FLAIR magnetic resonance.
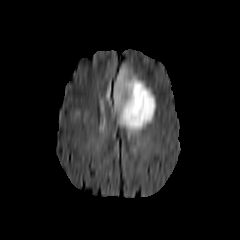
T1-weighted magnetic resonance.
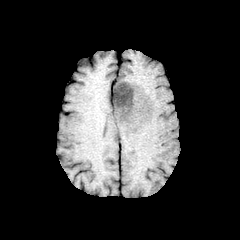
Post-contrast T1-weighted MRI.
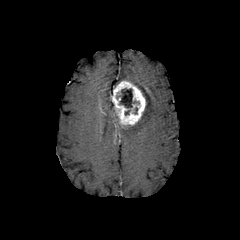
T2-weighted magnetic resonance.
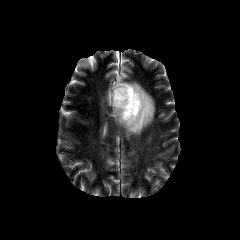
240x240 px; Head
The non-enhancing tumor core lies within [120, 88, 139, 107]. The enhancing tumor lies within [112, 81, 145, 126]. 3 edema regions are located at [120, 78, 155, 138], [116, 65, 128, 83], [105, 84, 110, 101].